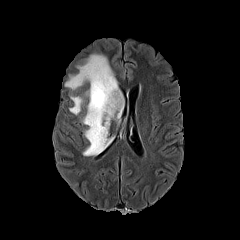
FLAIR magnetic resonance.
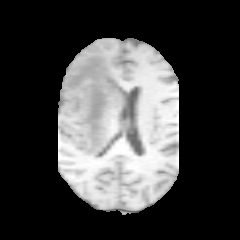
Same slice, T1-weighted MRI.
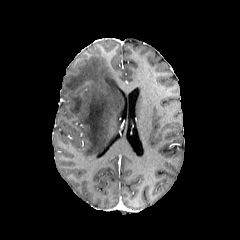
Post-contrast T1-weighted magnetic resonance.
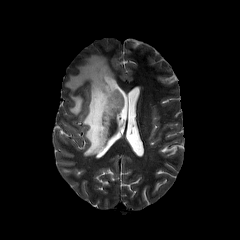
T2-weighted magnetic resonance.
Head | 240x240
Edema at left=69, top=96, right=83, bottom=115; left=64, top=54, right=122, bottom=156.